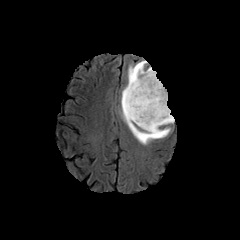
FLAIR MRI.
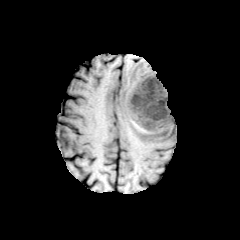
T1-weighted MR image.
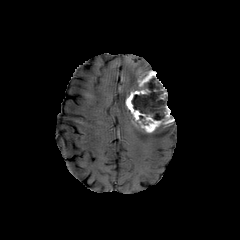
Post-contrast T1-weighted MR.
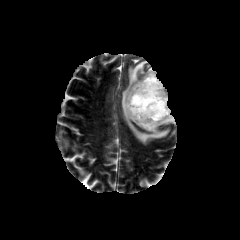
T2-weighted MR image.
Enhancing tumor: x1=126, y1=88, x2=174, y2=134; x1=138, y1=70, x2=167, y2=99.
Edema: x1=119, y1=60, x2=172, y2=145.
Non-enhancing tumor core: x1=131, y1=77, x2=167, y2=120.